CT image. Slice 288/781. 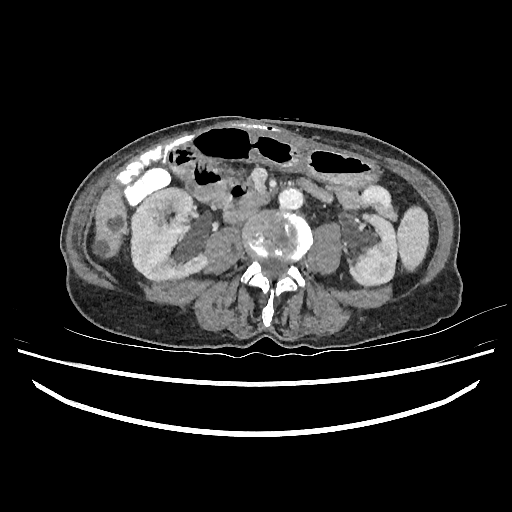
Kidney: bounding box [131,188,207,280], [350,215,396,285].
Liver: bounding box [96,184,126,257].
Liver lesion: bounding box [95,240,106,257], [110,216,122,229].